FLAIR MR image.
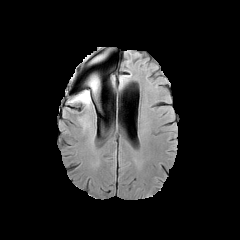
T1-weighted MRI.
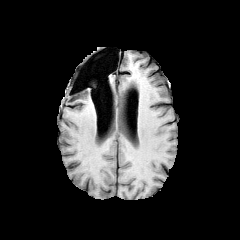
Post-contrast T1-weighted MR.
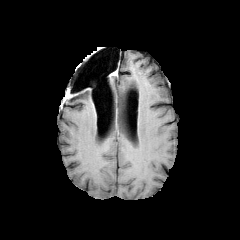
T2-weighted magnetic resonance.
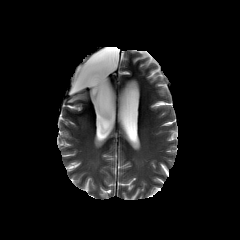
edema: box(68, 74, 99, 107)